Brain, Image width 240 mm
FLAIR MR.
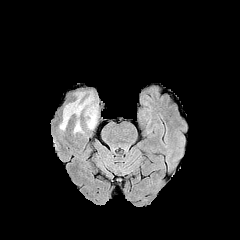
T1-weighted magnetic resonance.
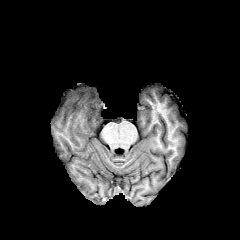
Post-contrast T1-weighted MR.
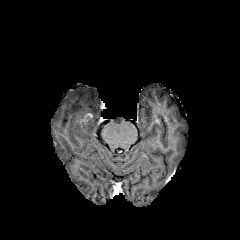
T2-weighted magnetic resonance.
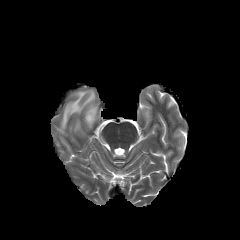
edema:
  - (73,119,84,134)
  - (59,91,98,131)